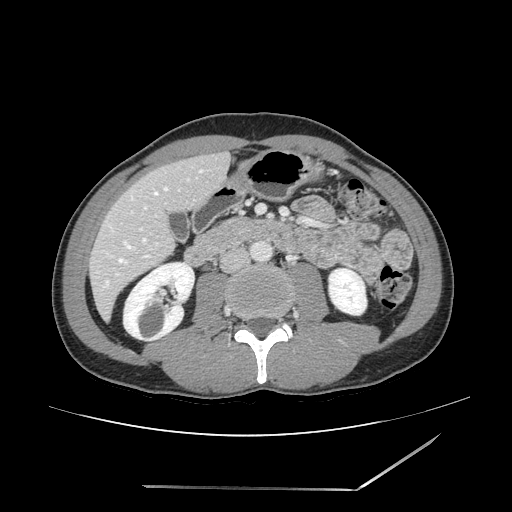 Computed tomography
The pancreas is bounded by rect(198, 218, 245, 242).